MR 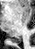

Annotated regions:
- posterior hippocampus: <bbox>10, 37, 20, 42</bbox>